FLAIR MR.
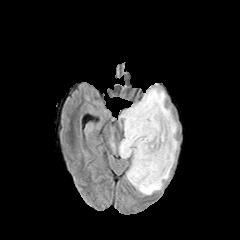
T1-weighted magnetic resonance.
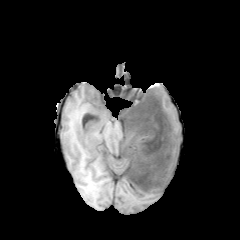
Post-contrast T1-weighted MR image.
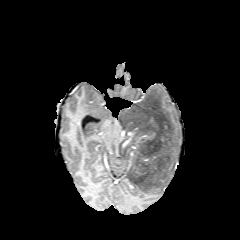
T2-weighted MRI.
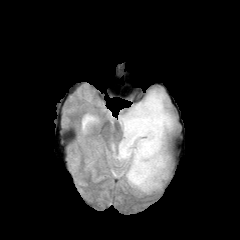
Brain
The enhancing tumor is at l=123, t=132, r=133, b=147. 4 edema regions are located at l=120, t=155, r=131, b=172; l=118, t=108, r=129, b=130; l=135, t=88, r=178, b=195; l=111, t=143, r=119, b=154. The non-enhancing tumor core lies within l=119, t=96, r=171, b=193.